FLAIR magnetic resonance.
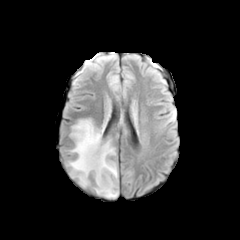
T1-weighted magnetic resonance.
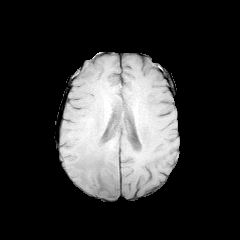
Post-contrast T1-weighted magnetic resonance.
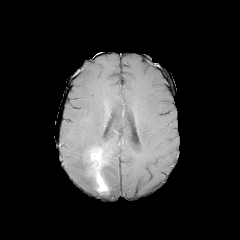
T2-weighted magnetic resonance.
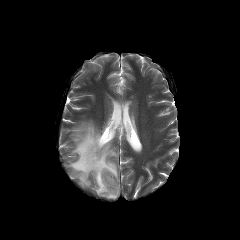
Head
Segmented structures:
* enhancing tumor: box(84, 148, 109, 193)
* edema: box(167, 103, 175, 117); box(68, 120, 118, 198)